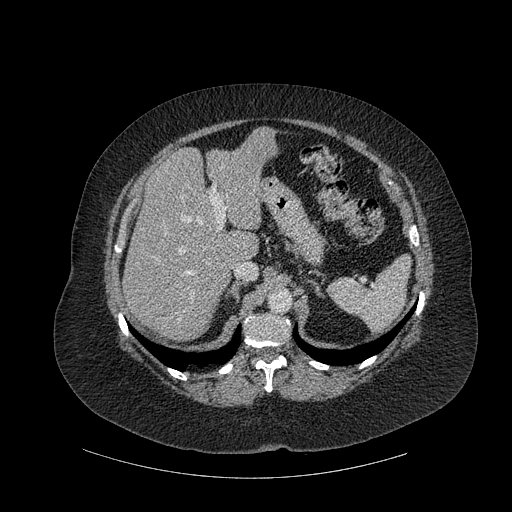
CT scan slice

{
  "liver": [
    "rect(122, 127, 276, 341)"
  ],
  "bone": [
    "rect(245, 315, 289, 347)",
    "rect(118, 313, 128, 335)",
    "rect(255, 356, 286, 391)",
    "rect(416, 292, 424, 314)",
    "rect(219, 364, 232, 373)",
    "rect(359, 356, 376, 368)",
    "rect(309, 361, 328, 369)",
    "rect(168, 368, 186, 380)",
    "rect(409, 226, 418, 245)"
  ],
  "lung": [
    "rect(293, 307, 414, 365)",
    "rect(129, 325, 240, 370)"
  ]
}